CT image
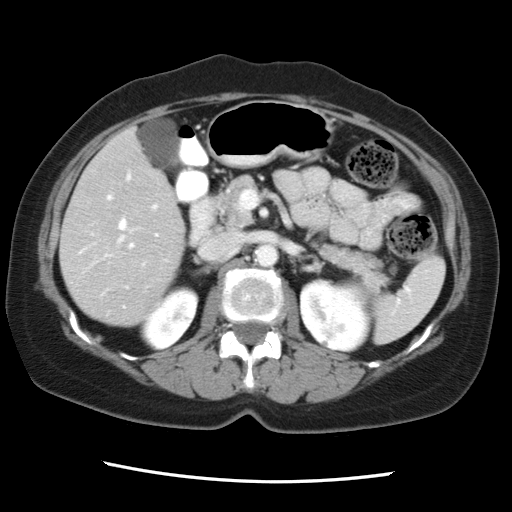

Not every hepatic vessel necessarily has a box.
5 hepatic vessel regions appear at 119:219:126:229, 91:233:93:235, 103:252:113:258, 82:242:95:251, 117:241:120:245.